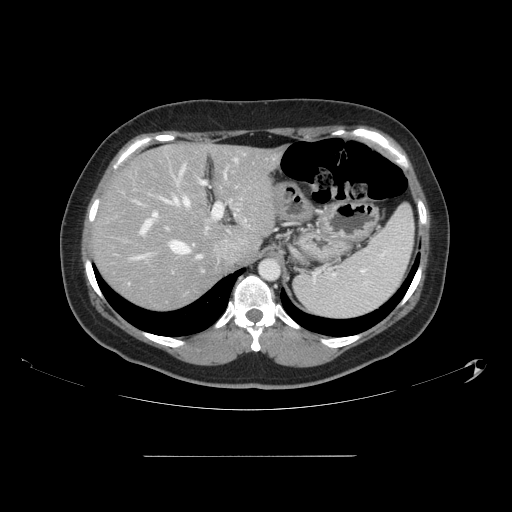 Liver, CT

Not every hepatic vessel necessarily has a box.
Segmented structures:
* hepatic vessel: (131,257,141,258), (181,165,184,172), (224,173,225,176), (184,198,188,205), (197,255,201,258), (161,196,177,203), (235,158,236,160), (212,204,222,218), (153,212,157,218), (170,241,189,253), (205,227,207,229), (199,181,204,184), (140,219,153,234)